Slice 34 of 85 | CT | Image width 450 mm | Abdomen
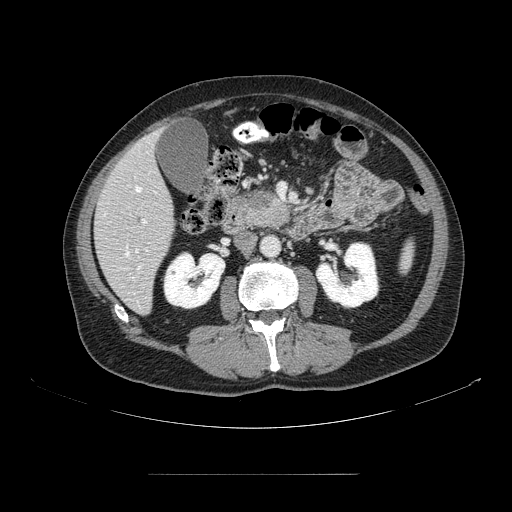

Pancreatic tumor — box(245, 192, 272, 208).
Pancreas — box(238, 188, 291, 231).